Abdomen, CT, 512x512 px, Slice 94/130 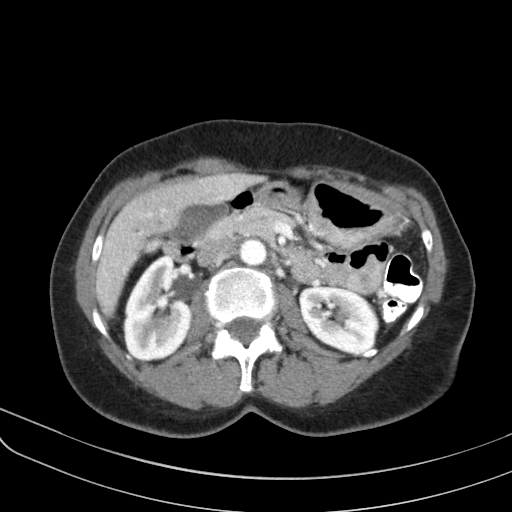
pancreas: 201 206 296 265